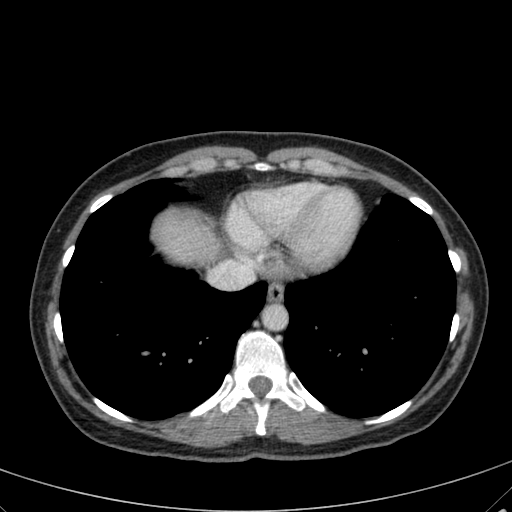
Image size 512x512; CT scan slice
Segmented structures:
• liver: 152, 210, 232, 279; 230, 232, 240, 252